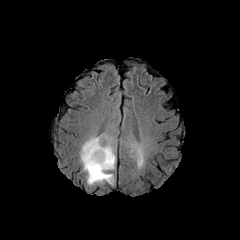
FLAIR MRI.
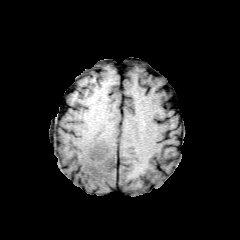
T1-weighted MRI.
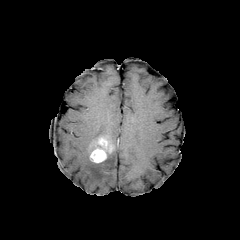
Same slice, post-contrast T1-weighted MR.
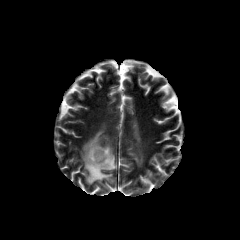
T2-weighted MR of the same slice.
enhancing tumor: bbox=[88, 137, 114, 163] | edema: bbox=[127, 141, 144, 167]; bbox=[79, 131, 116, 186]